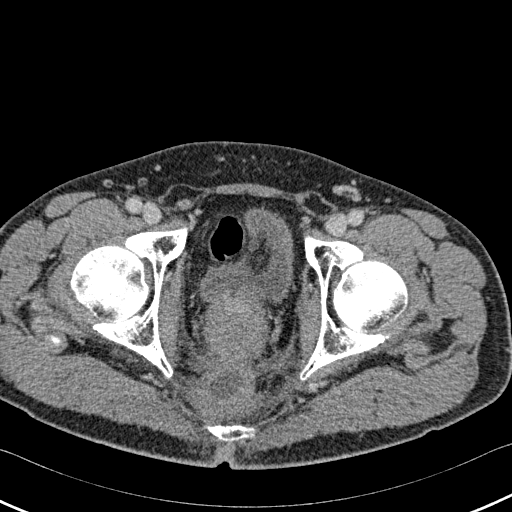
CT image.

Bone — [71, 228, 186, 377], [207, 425, 254, 441], [300, 237, 406, 380].
Urinary bladder — [199, 212, 293, 313].